Image width 460 mm, Abdomen, Slice 31/117, Computed tomography

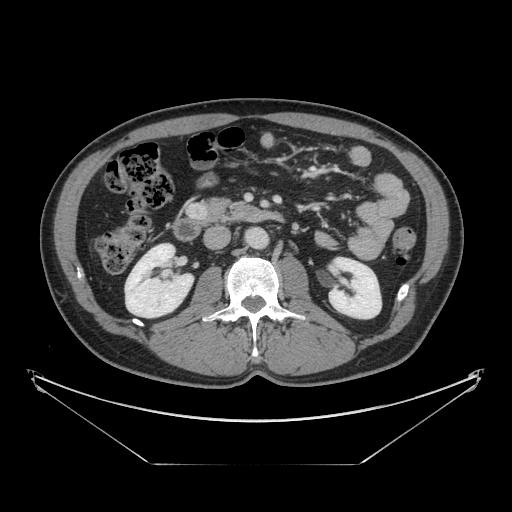
Pancreas — (x1=191, y1=197, x2=247, y2=225).
Pancreatic tumor — (x1=186, y1=202, x2=208, y2=220).